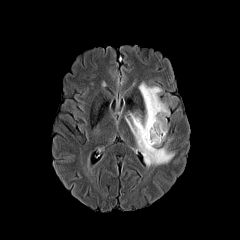
FLAIR MRI.
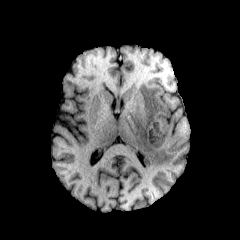
T1-weighted magnetic resonance.
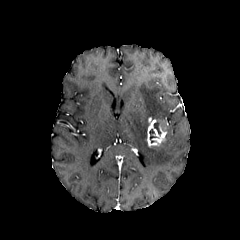
Post-contrast T1-weighted magnetic resonance.
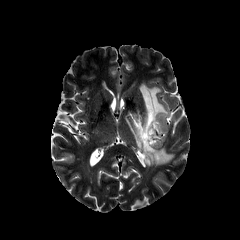
T2-weighted MR image.
240x240 px
Segmented structures:
- edema: bbox(125, 83, 174, 167)
- non-enhancing tumor core: bbox(154, 121, 161, 136)
- enhancing tumor: bbox(147, 117, 168, 147)